512x512 px; Lower abdomen; CT scan slice; Slice 115/986
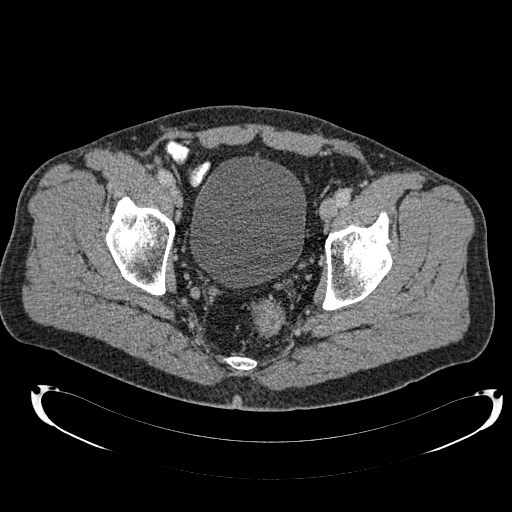 The urinary bladder appears at x1=190 y1=156 x2=306 y2=287.